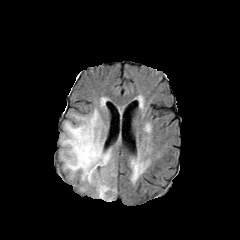
FLAIR MR.
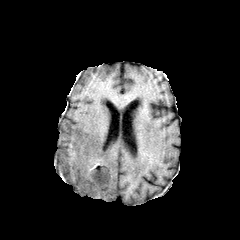
Same slice, T1-weighted MRI.
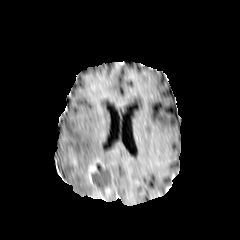
Post-contrast T1-weighted MR of the same slice.
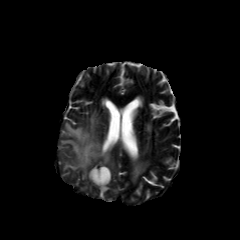
T2-weighted MR image.
The non-enhancing tumor core appears at [91,164,110,196]. 3 edema regions are located at [132,162,142,177], [60,109,116,201], [100,98,107,109]. The enhancing tumor is at [88,164,95,183].